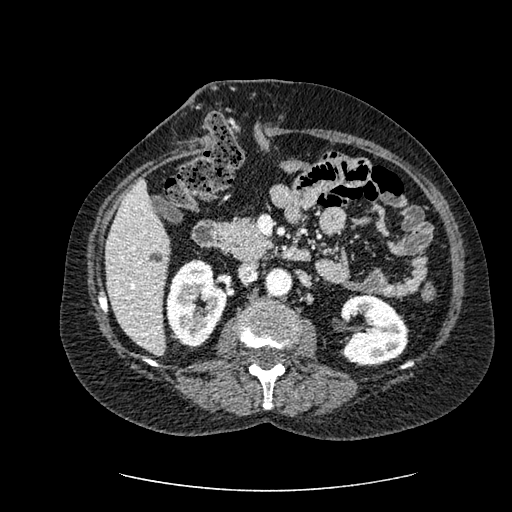 Computed tomography | Liver
2 kidney regions are located at {"x1": 342, "y1": 295, "x2": 406, "y2": 364}, {"x1": 167, "y1": 260, "x2": 225, "y2": 345}. The liver appears at {"x1": 105, "y1": 178, "x2": 168, "y2": 354}. The focal liver lesion is bounded by {"x1": 148, "y1": 252, "x2": 162, "y2": 262}.